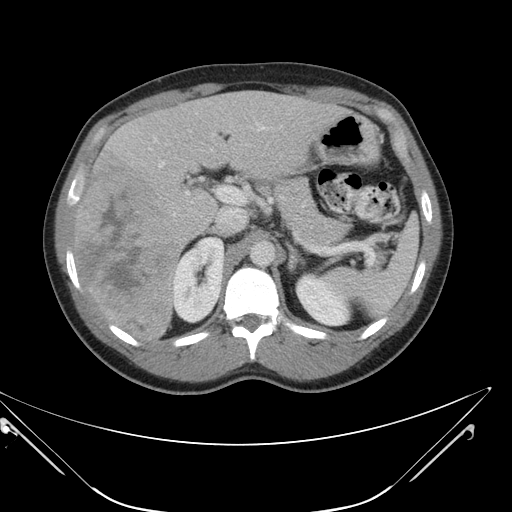 CT scan slice, 512x512, Liver
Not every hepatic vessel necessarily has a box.
liver tumor: 75, 170, 180, 340 | hepatic vessel: 159, 161, 164, 167; 173, 213, 175, 215; 280, 126, 282, 127; 188, 129, 190, 131; 258, 126, 267, 130; 186, 193, 188, 194; 191, 201, 192, 202; 217, 208, 243, 229; 154, 138, 156, 142; 211, 149, 212, 150